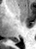 Magnetic resonance, 36x49 px
posterior_hippocampus:
  - box=[13, 39, 19, 42]